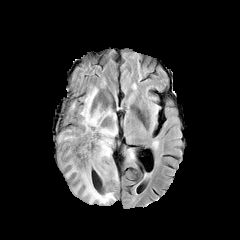
FLAIR MR image.
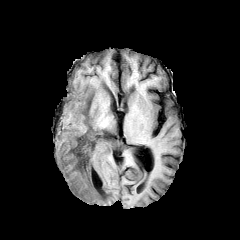
T1-weighted MRI of the same slice.
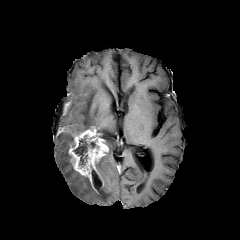
Post-contrast T1-weighted MR.
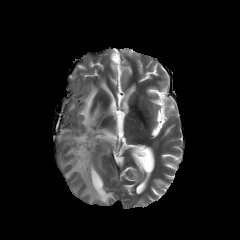
T2-weighted magnetic resonance of the same slice.
Annotated regions:
- edema: x1=78, y1=86, x2=117, y2=184; x1=58, y1=132, x2=115, y2=204
- enhancing tumor: x1=68, y1=128, x2=107, y2=183
- non-enhancing tumor core: x1=70, y1=136, x2=99, y2=166; x1=97, y1=132, x2=111, y2=139